CT image | Slice 128/135

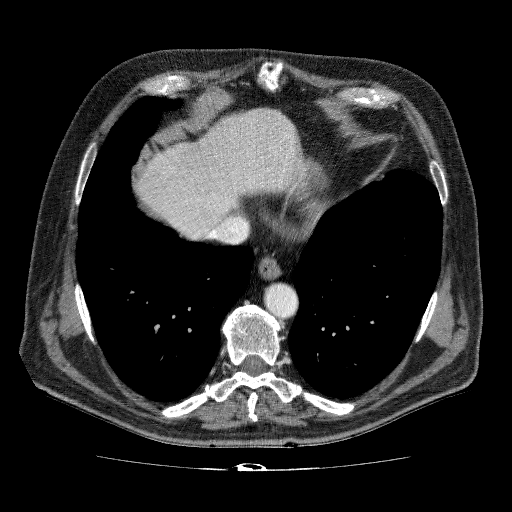
Annotated regions:
* liver: 137 110 303 239